CT | Image size 512x512

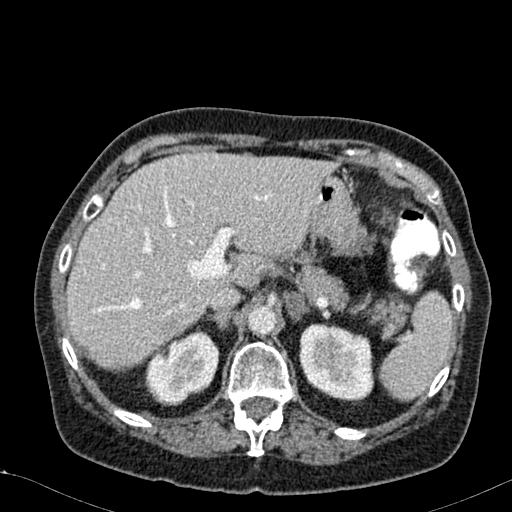

kidney: region(300, 325, 373, 399); region(147, 332, 218, 403) | liver: region(67, 153, 335, 367)